Image width 404 mm, Slice 205 of 908, CT slice, Image size 512x512 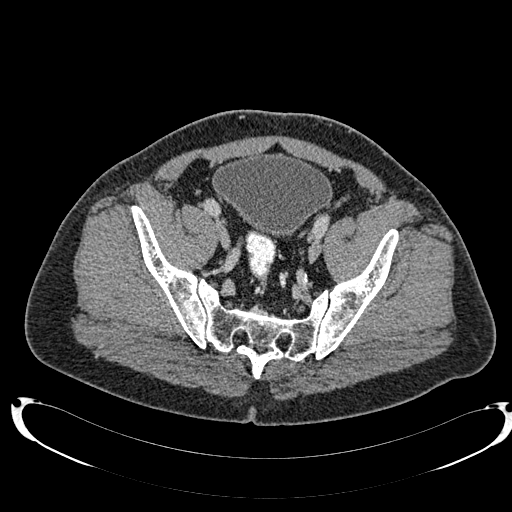
The urinary bladder is bounded by 213 152 330 236.